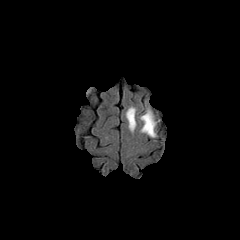
FLAIR MR image.
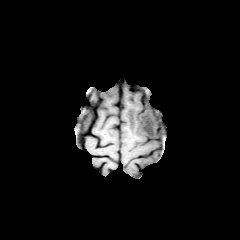
T1-weighted MR image.
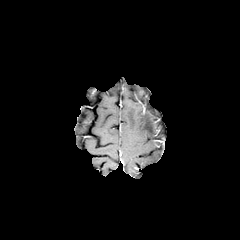
Post-contrast T1-weighted MR image.
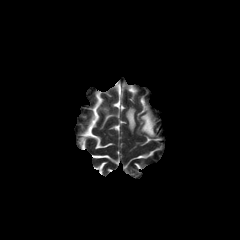
T2-weighted MR.
240x240
2 edema regions appear at [140,110,155,137], [126,107,136,131].